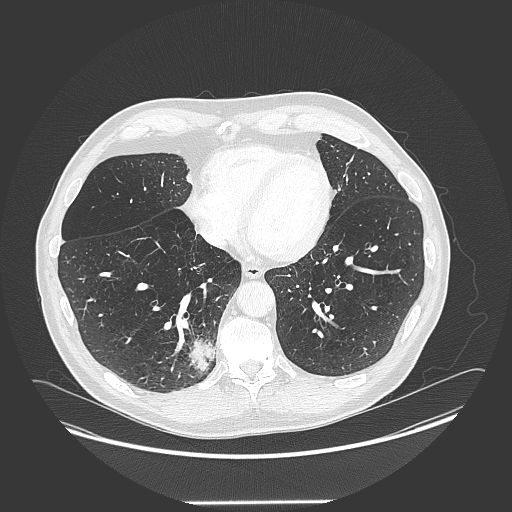
CT slice
The lung tumor is bounded by bbox(187, 335, 216, 373).